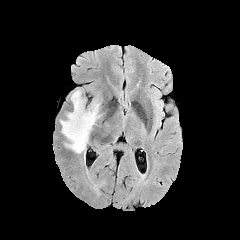
FLAIR MR image.
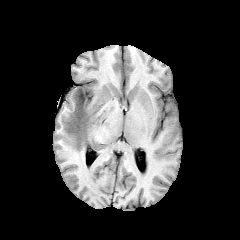
Same slice, T1-weighted MR image.
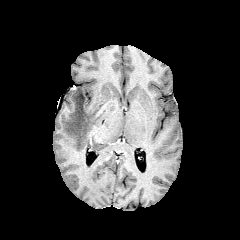
Same slice, post-contrast T1-weighted MR image.
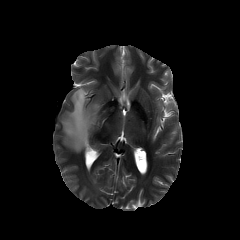
T2-weighted magnetic resonance.
240x240
{"edema": ["60 88 101 156"], "non-enhancing_tumor_core": ["76 94 83 117"]}